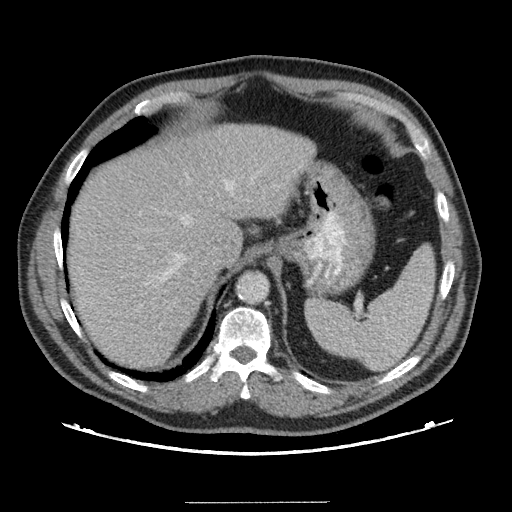
CT scan slice
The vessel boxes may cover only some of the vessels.
Hepatic vessel = [x1=167, y1=213, x2=171, y2=214], [x1=225, y1=181, x2=232, y2=189], [x1=156, y1=267, x2=172, y2=281], [x1=139, y1=211, x2=141, y2=215], [x1=151, y1=299, x2=153, y2=301], [x1=177, y1=254, x2=186, y2=264], [x1=179, y1=213, x2=192, y2=225].